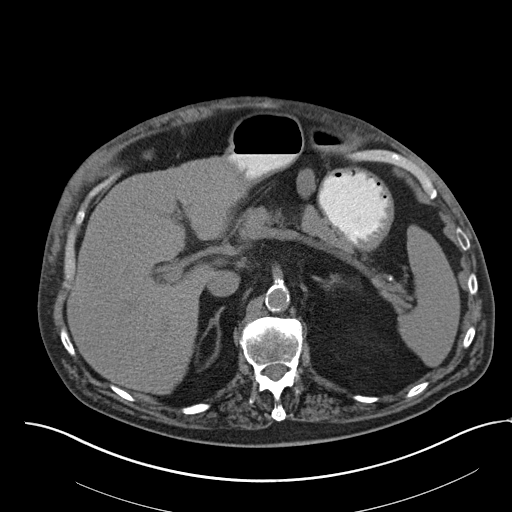 CT. Image size 512x512. <segmentation>
  <spleen>[400, 228, 459, 364]</spleen>
</segmentation>